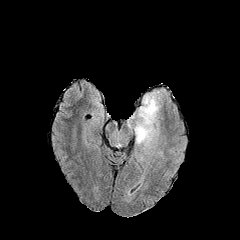
FLAIR MR.
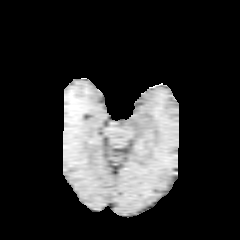
T1-weighted magnetic resonance.
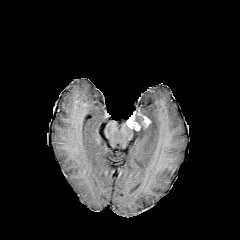
Post-contrast T1-weighted MR image.
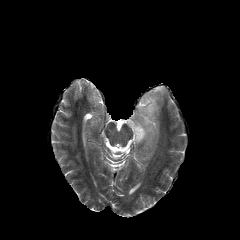
Same slice, T2-weighted MR image.
Head.
edema: bbox(134, 88, 167, 161) | enhancing tumor: bbox(126, 107, 151, 131)